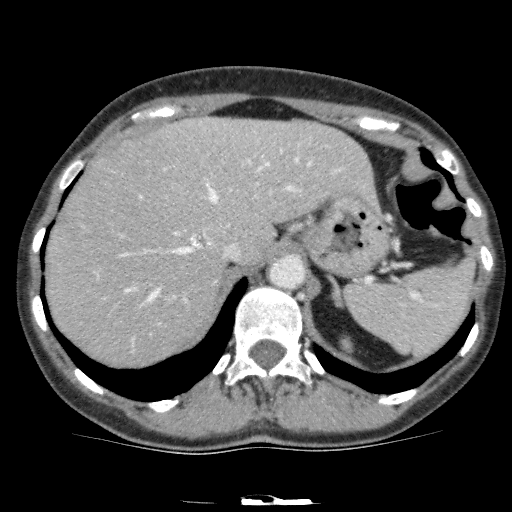
Liver | CT
The liver lies within x1=47, y1=117, x2=379, y2=365. The hepatic lesion lies within x1=187, y1=229, x2=213, y2=249.